Slice 38/73 | CT image 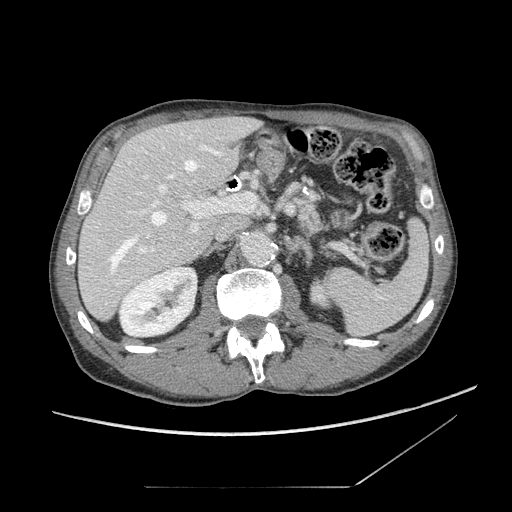 Pancreas at [298,204,321,235].